Slice 336 of 687. Pelvis. 512x512 px. CT image.
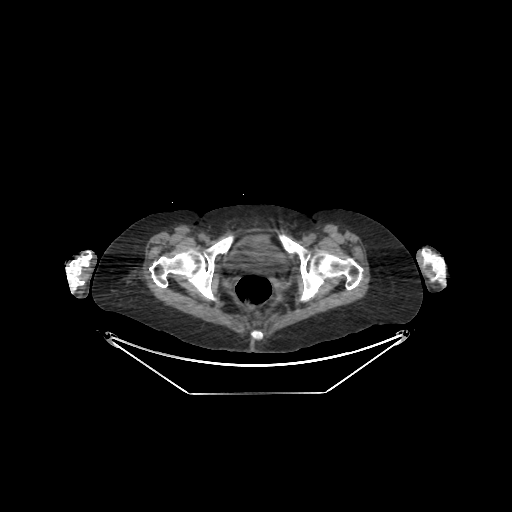

Annotated regions:
• urinary bladder: bbox(225, 232, 286, 273)